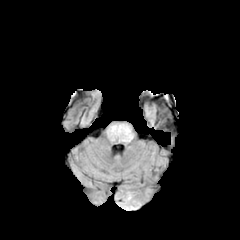
FLAIR MR.
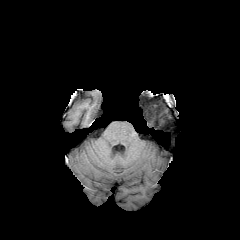
T1-weighted MR image of the same slice.
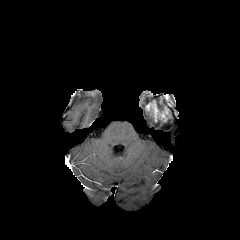
Post-contrast T1-weighted MR.
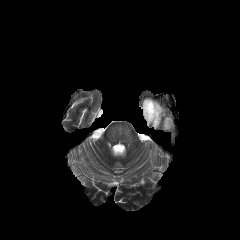
T2-weighted MRI.
240x240 px. Head.
The non-enhancing tumor core is bounded by bbox(154, 110, 163, 121). The enhancing tumor is at bbox(145, 104, 157, 119).